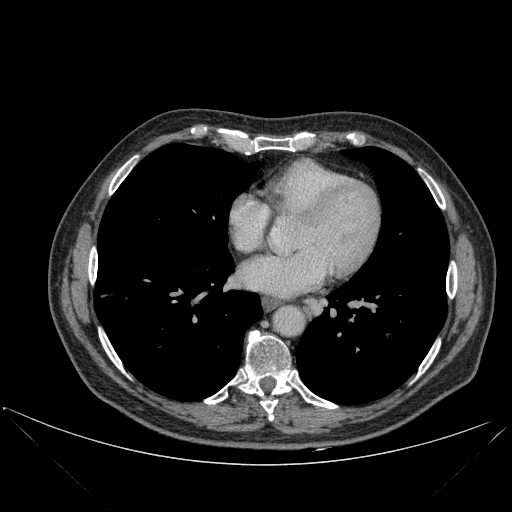 512x512 px, Thorax, Computed tomography
{"bone": ["box(260, 400, 277, 421)", "box(109, 161, 131, 194)", "box(254, 137, 294, 151)", "box(204, 376, 239, 404)", "box(99, 328, 124, 372)", "box(417, 340, 440, 376)", "box(241, 330, 337, 408)", "box(429, 177, 445, 208)", "box(446, 261, 457, 298)", "box(88, 247, 97, 283)"], "lung": ["box(296, 147, 449, 404)", "box(94, 144, 262, 400)"]}